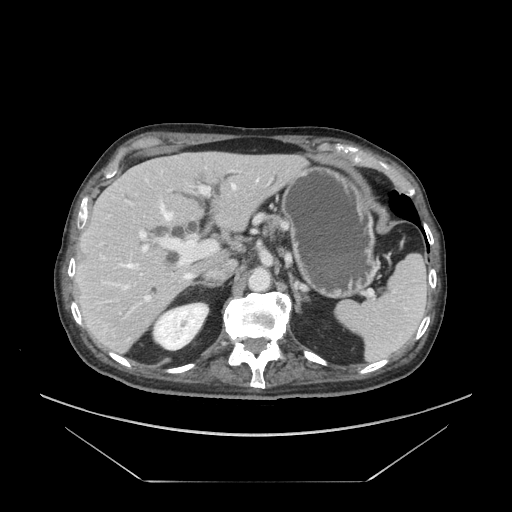

CT scan slice | Image size 512x512
Segmented structures:
• pancreas: [x1=266, y1=215, x2=279, y2=234]